FLAIR magnetic resonance.
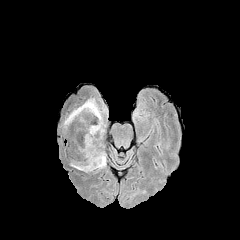
T1-weighted magnetic resonance.
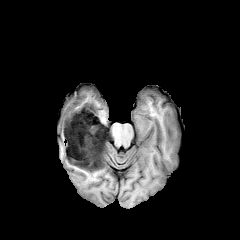
Post-contrast T1-weighted MR.
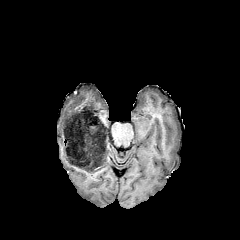
T2-weighted magnetic resonance.
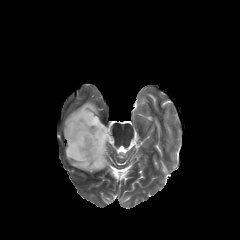
Segmented structures:
- non-enhancing tumor core: (65, 106, 106, 169)
- edema: (70, 152, 106, 172), (64, 99, 104, 127)